Head.
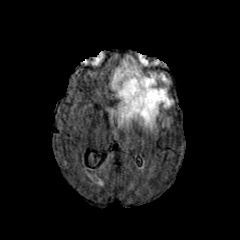
FLAIR MRI.
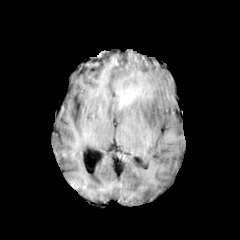
T1-weighted MR image.
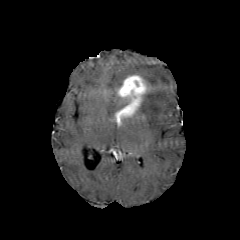
Post-contrast T1-weighted magnetic resonance.
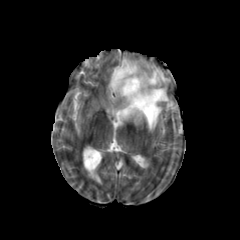
Same slice, T2-weighted MR image.
Enhancing tumor: bounding box bbox(115, 74, 146, 124).
Edema: bounding box bbox(111, 58, 173, 129); bbox(139, 57, 148, 65).